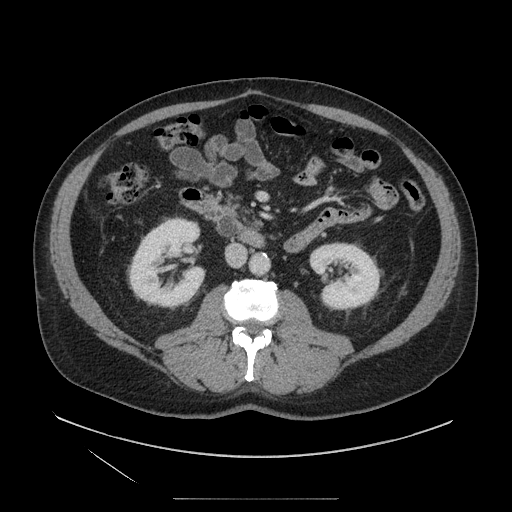 CT image
{"pancreas": ["(207,202,243,240)"], "pancreatic_tumor": ["(219,214,236,237)"]}